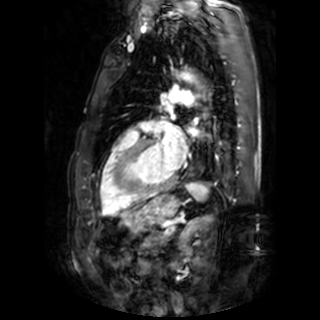 MR. Image size 320x320. Cardiac.

Annotated regions:
• left atrium: [x1=157, y1=119, x2=186, y2=167]